CT
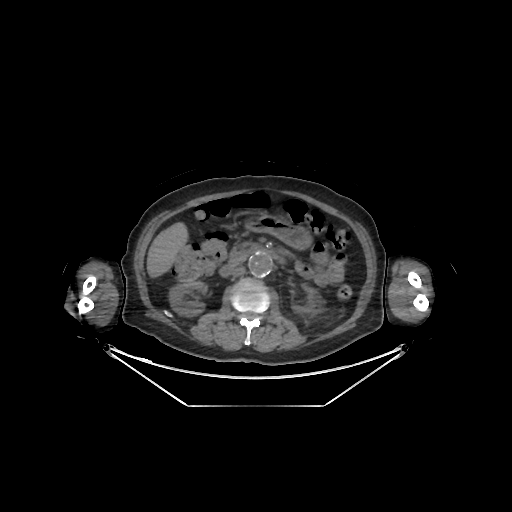
Liver = 147 223 186 275.
Bone = 231 282 268 344, 78 275 95 313, 408 271 428 311.
Kidney = 169 280 211 316, 291 285 320 317.